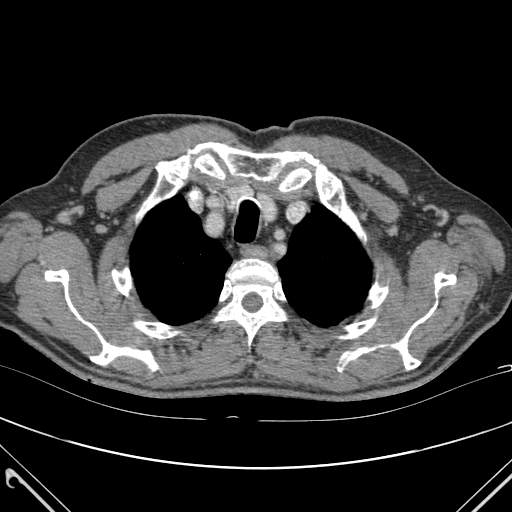 CT scan slice.
<segmentation>
  <bone>left=393, top=305, right=436, bottom=369; left=215, top=259, right=286, bottom=344; left=45, top=269, right=157, bottom=370; left=138, top=142, right=363, bottom=236; left=112, top=268, right=131, bottom=295; left=369, top=283, right=387, bottom=307; left=434, top=272, right=455, bottom=296; left=341, top=318, right=375, bottom=338; left=279, top=167, right=311, bottom=191; left=342, top=347, right=374, bottom=363; left=134, top=321, right=177, bottom=338</bone>
  <lung>left=278, top=205, right=371, bottom=326; left=130, top=195, right=231, bottom=324</lung>
</segmentation>